CT image, Abdomen, Slice 436 of 683 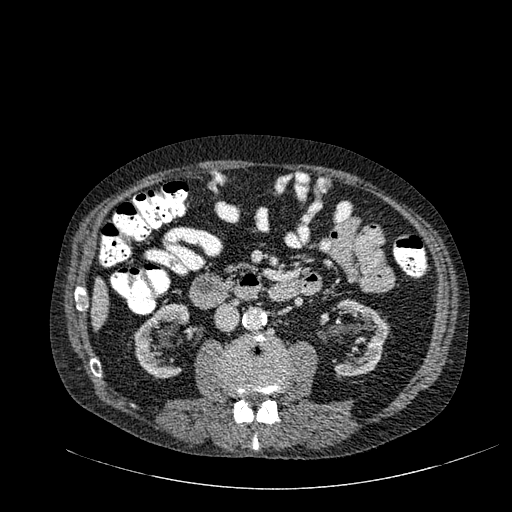
The liver is bounded by 93 277 107 329. 5 kidney regions appear at 317 331 326 340, 184 326 197 339, 320 313 329 324, 328 301 389 377, 134 303 189 378.